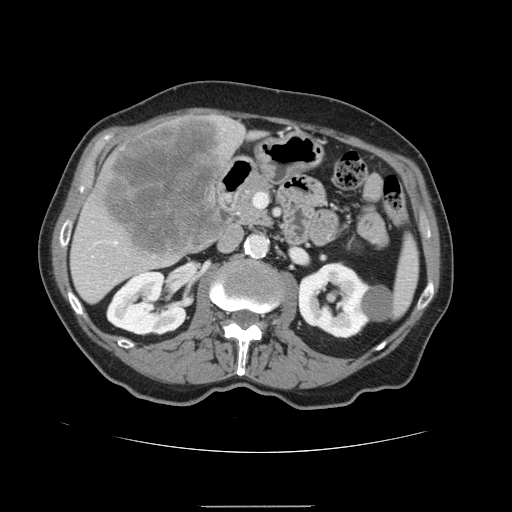
CT
The spleen is bounded by left=392, top=236, right=418, bottom=316.